MRI | 37x45 px | Medial temporal lobe 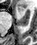 Anterior hippocampus = [18, 8, 19, 9].